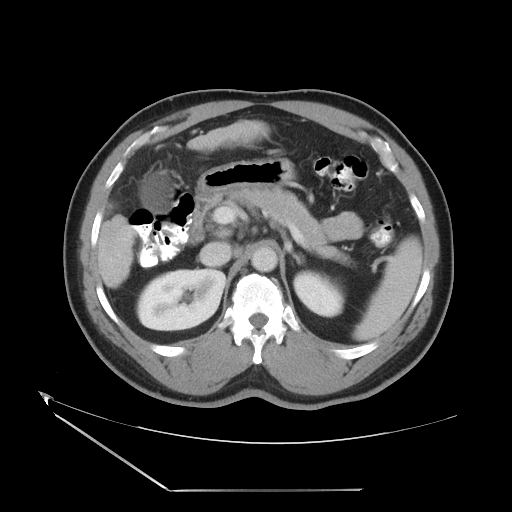

Abdomen. CT image.

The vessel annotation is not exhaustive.
Hepatic vessel: [118,254,120,256].